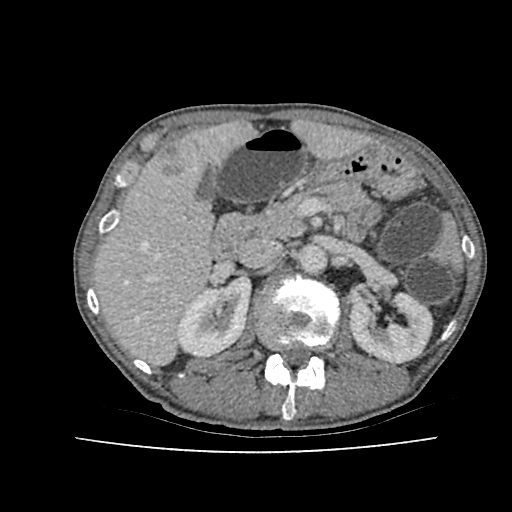 CT slice
Liver lesion = 159, 147, 185, 176.
Liver = 296, 123, 366, 154; 97, 123, 253, 361.
Kidney = 177, 277, 250, 355; 350, 291, 431, 362.